Head | 240x240
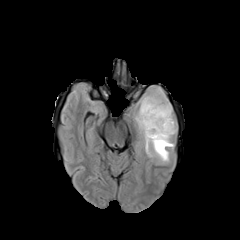
FLAIR MR image.
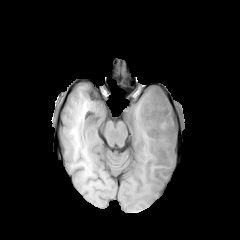
T1-weighted magnetic resonance.
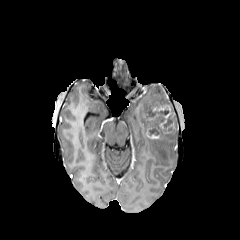
Same slice, post-contrast T1-weighted MR image.
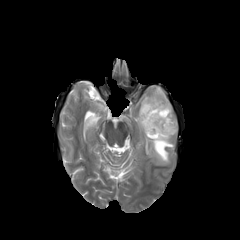
T2-weighted magnetic resonance.
The non-enhancing tumor core is located at l=139, t=85, r=177, b=138. The edema is bounded by l=130, t=85, r=177, b=165.